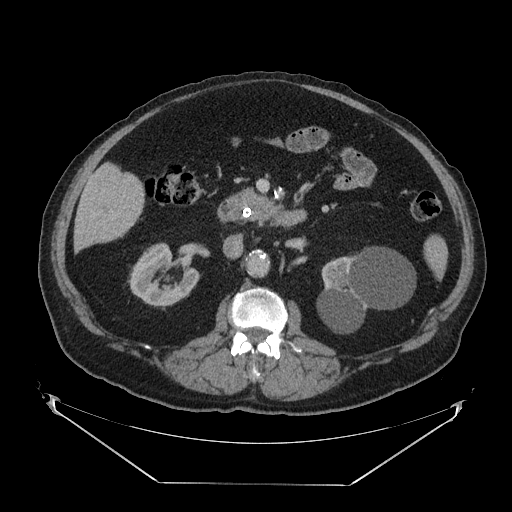

CT image. Image size 512x512.

pancreas: <box>234,190,275,217</box> | pancreatic tumor: <box>253,202,263,211</box>